MR. Slice index 13.

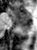 Anterior hippocampus at (x1=9, y1=9, x2=31, y2=22).
Posterior hippocampus at (x1=19, y1=23, x2=31, y2=29).